FLAIR MR.
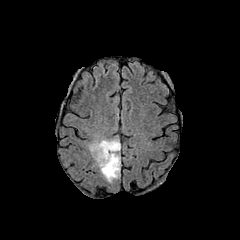
T1-weighted MR.
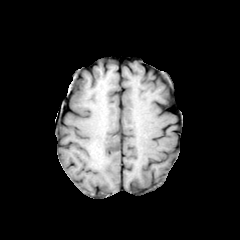
Post-contrast T1-weighted MR.
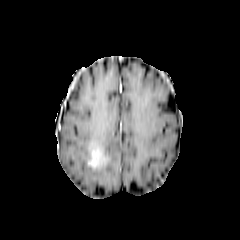
T2-weighted MRI.
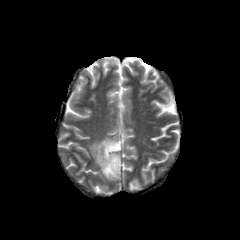
Brain
The enhancing tumor is bounded by x1=92 y1=145 x2=106 y2=165. The non-enhancing tumor core lies within x1=93 y1=143 x2=108 y2=166. The edema appears at x1=87 y1=136 x2=121 y2=183.